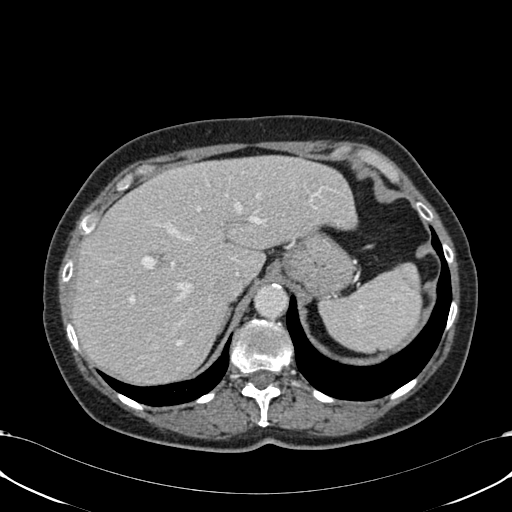 CT scan slice

The liver is located at x1=72, y1=157, x2=354, y2=381.